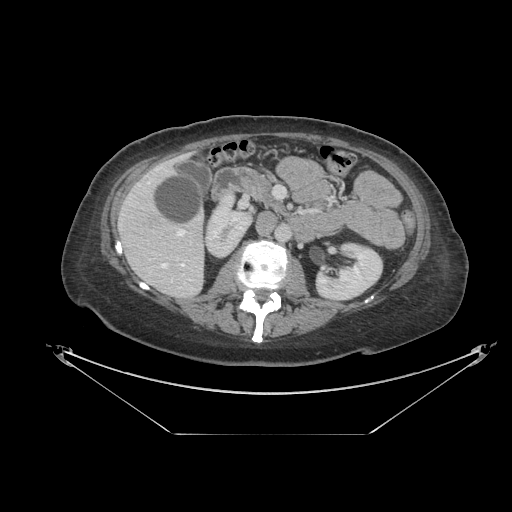
CT

Annotated regions:
* pancreas: rect(251, 180, 285, 213)